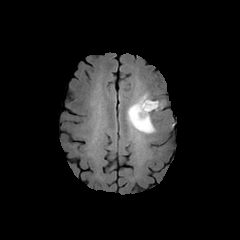
FLAIR magnetic resonance.
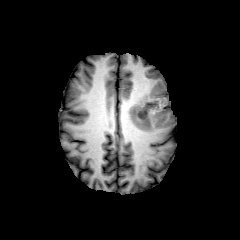
T1-weighted magnetic resonance.
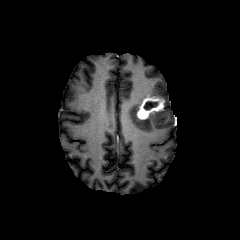
Post-contrast T1-weighted MRI.
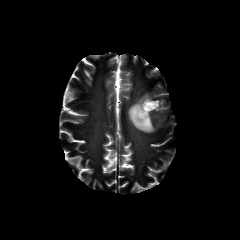
T2-weighted MR.
240x240 px.
Non-enhancing tumor core = x1=144, y1=101, x2=157, y2=109.
Enhancing tumor = x1=136, y1=95, x2=164, y2=119.
Edema = x1=127, y1=92, x2=159, y2=134.